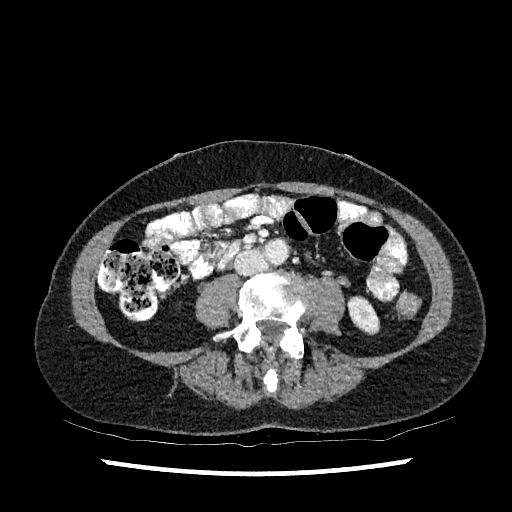 CT image, Abdomen, 512x512 px
The kidney appears at <box>348,298,377,331</box>.